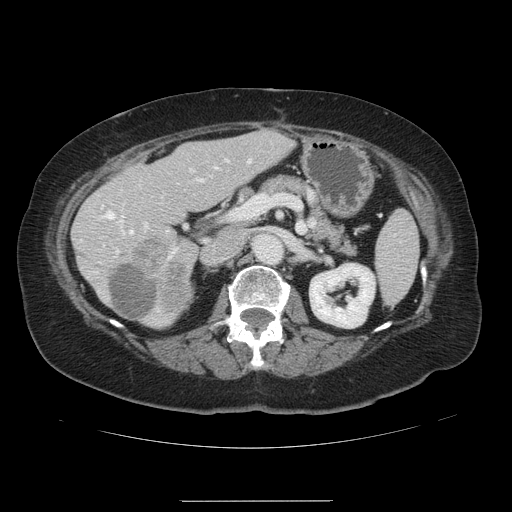 Liver, CT image

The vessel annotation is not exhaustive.
{"hepatic_vessel": ["[129, 229, 132, 231]", "[226, 159, 228, 161]", "[214, 166, 217, 168]", "[190, 168, 192, 170]", "[118, 216, 122, 230]", "[116, 248, 118, 253]", "[167, 247, 176, 257]", "[248, 158, 250, 161]", "[101, 211, 113, 217]", "[144, 223, 147, 228]", "[197, 179, 202, 180]"], "liver_tumor": ["[131, 237, 189, 311]", "[110, 264, 158, 320]"]}